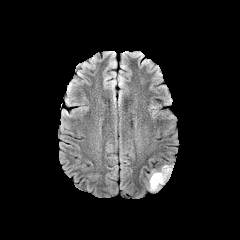
FLAIR MR image.
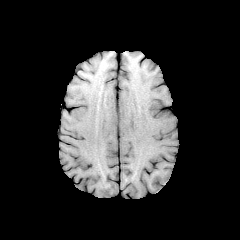
Same slice, T1-weighted magnetic resonance.
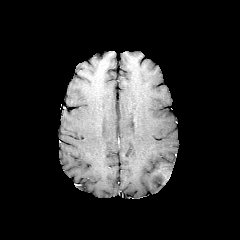
Post-contrast T1-weighted magnetic resonance.
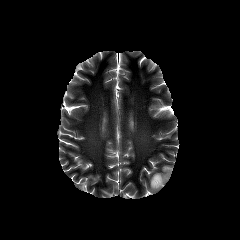
Same slice, T2-weighted MR.
Brain
Edema = region(148, 165, 172, 191).